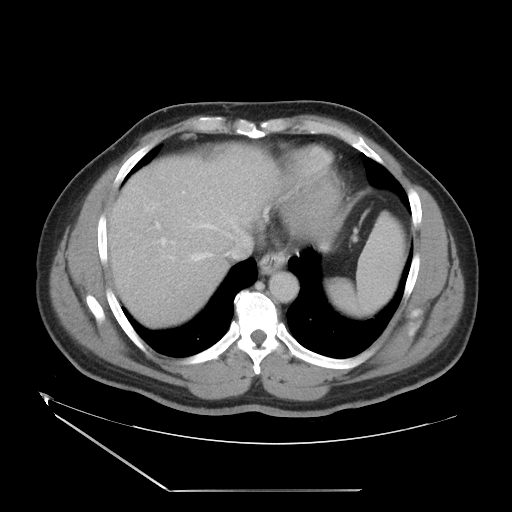
CT slice. 512x512 px. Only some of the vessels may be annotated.
hepatic_vessel:
  - bbox(156, 223, 159, 227)
  - bbox(161, 238, 165, 244)
  - bbox(188, 219, 252, 259)
  - bbox(191, 252, 212, 260)
  - bbox(151, 203, 154, 208)
  - bbox(229, 203, 230, 205)
  - bbox(171, 241, 174, 243)
  - bbox(182, 191, 184, 193)
  - bbox(168, 256, 173, 258)